Computed tomography.

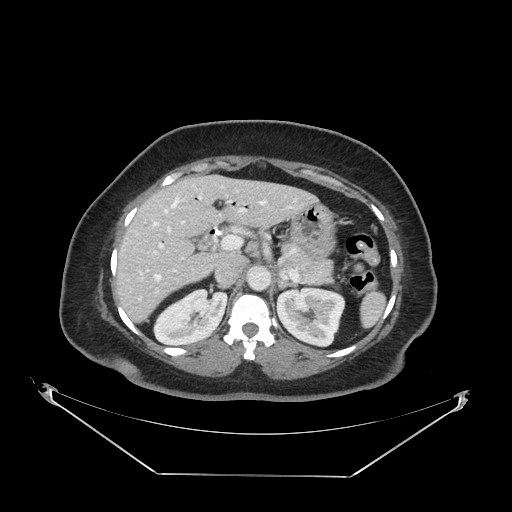
Pancreas = bbox=[291, 246, 335, 285].